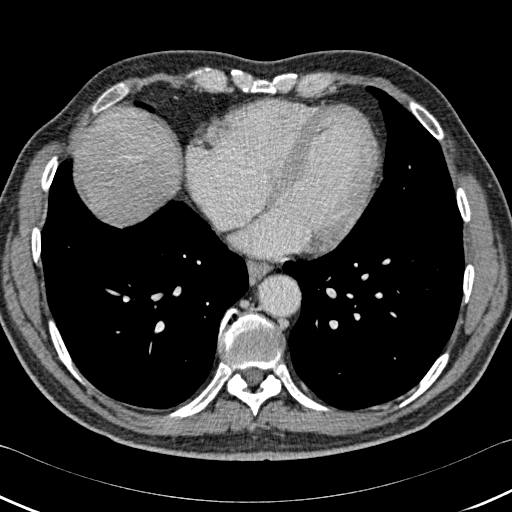

Image size 512x512; Thorax; CT scan slice
<segmentation>
  <lung>bbox(276, 86, 464, 410); bbox(41, 159, 248, 408)</lung>
  <bone>bbox(409, 101, 443, 139); bbox(92, 83, 128, 112); bbox(164, 309, 330, 418); bbox(42, 156, 57, 188); bbox(49, 321, 78, 378); bbox(242, 74, 292, 92); bbox(31, 227, 40, 260); bbox(457, 188, 470, 220); bbox(463, 264, 474, 300); bbox(407, 352, 448, 401)</bone>
</segmentation>